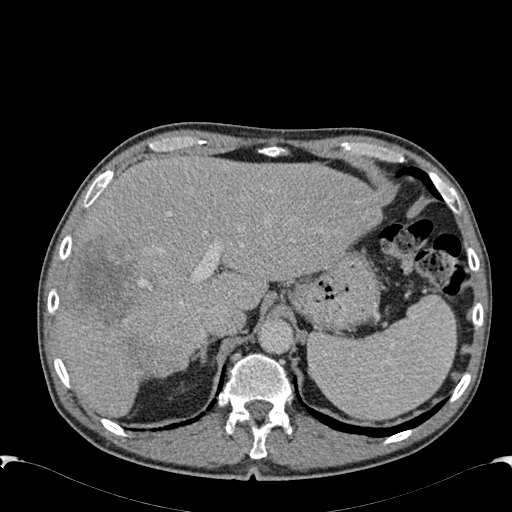 CT image
<segmentation>
  <liver>bbox(55, 155, 381, 416)</liver>
  <focal_liver_lesion>bbox(65, 237, 151, 324); bbox(119, 338, 152, 368)</focal_liver_lesion>
</segmentation>